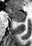

32x46 px; MR image
{"anterior_hippocampus": ["8,9,25,19"], "posterior_hippocampus": ["14,20,24,21"]}